Brain.
FLAIR MR.
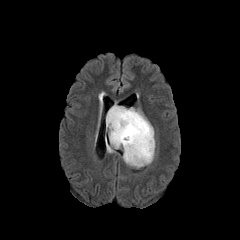
T1-weighted MR.
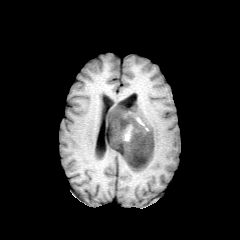
Post-contrast T1-weighted MR.
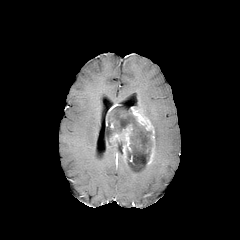
T2-weighted MRI.
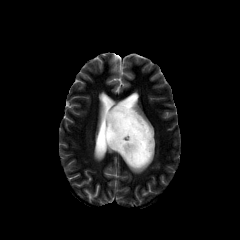
2 enhancing tumor regions are located at x1=131 y1=107 x2=154 y2=164, x1=110 y1=125 x2=132 y2=160. The edema lies within x1=105 y1=127 x2=117 y2=153. 2 non-enhancing tumor core regions are bounded by x1=106 y1=105 x2=153 y2=169, x1=116 y1=141 x2=123 y2=154.